CT image
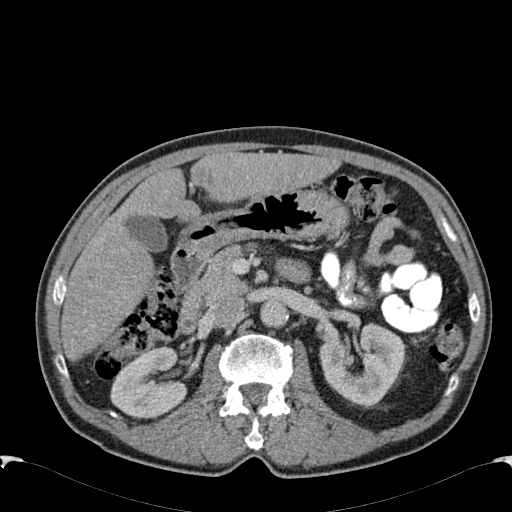

Findings:
• hepatic lesion: box(196, 168, 211, 182)
• kidney: box(320, 324, 404, 405); box(111, 347, 186, 417)
• liver: box(191, 153, 339, 201); box(62, 169, 199, 361)